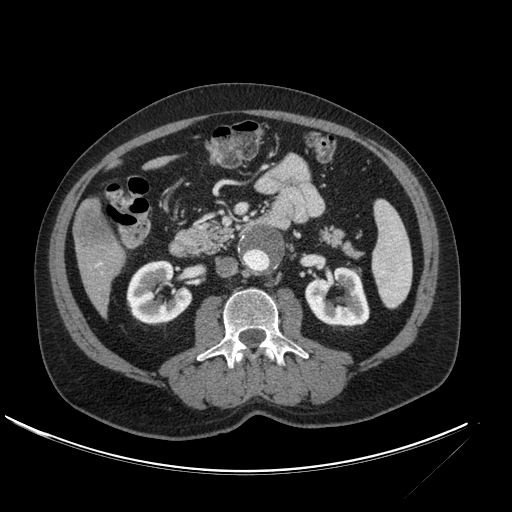 CT scan slice. Kidney — bbox=[306, 268, 368, 324]; bbox=[127, 261, 190, 322].
Liver — bbox=[75, 242, 124, 318]; bbox=[105, 160, 119, 168]; bbox=[141, 155, 180, 170].
Focal liver lesion — bbox=[74, 198, 118, 254].